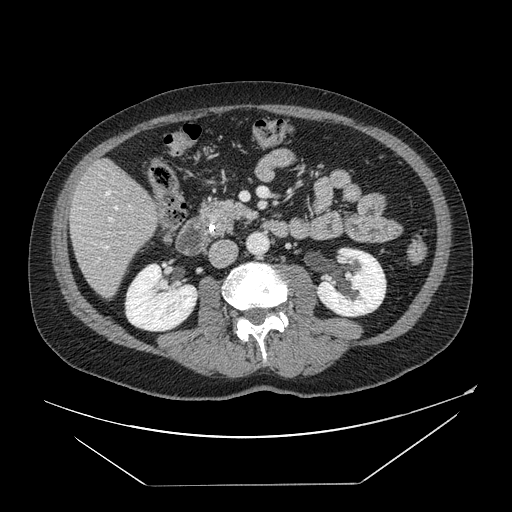

CT. Image size 512x512.

- pancreas: {"x1": 200, "y1": 201, "x2": 258, "y2": 235}